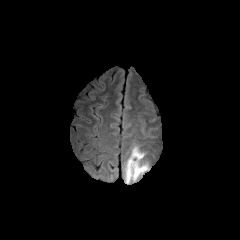
FLAIR MR.
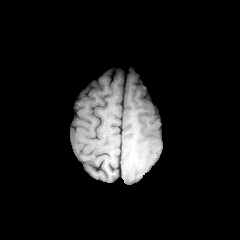
T1-weighted MR image.
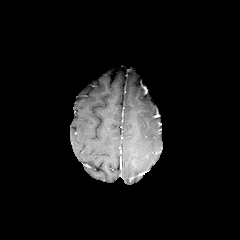
Same slice, post-contrast T1-weighted MR.
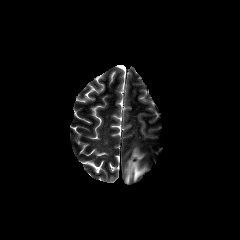
Same slice, T2-weighted magnetic resonance.
240x240 px
• edema: bbox(123, 147, 148, 184)